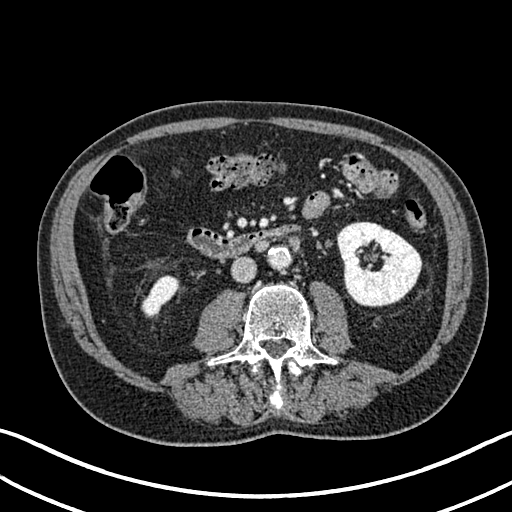
Abdomen | Computed tomography
kidney:
  - [x1=143, y1=276, x2=177, y2=315]
  - [x1=338, y1=222, x2=421, y2=305]